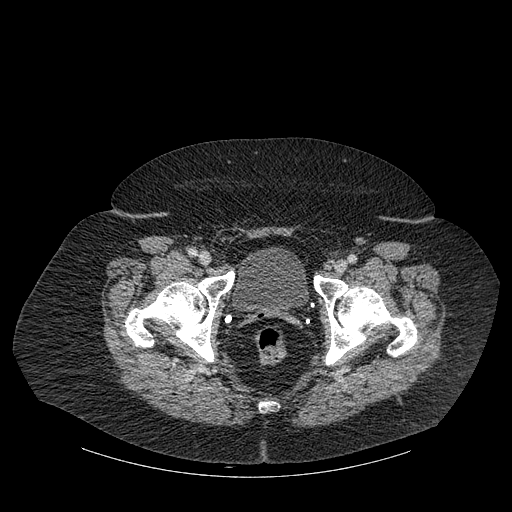

Lower abdomen. 512x512 px. CT slice.
3 bone regions are bounded by l=314, t=275, r=417, b=364; l=125, t=271, r=234, b=361; l=259, t=401, r=276, b=411. The urinary bladder lies within l=232, t=247, r=309, b=322.